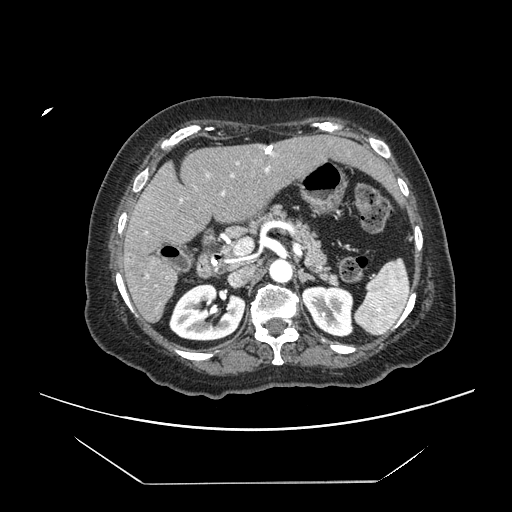 Computed tomography
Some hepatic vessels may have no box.
Hepatic vessel at x1=235, y1=239, x2=252, y2=257.